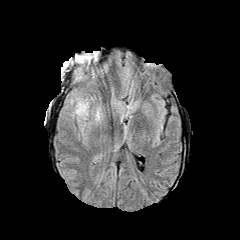
FLAIR magnetic resonance.
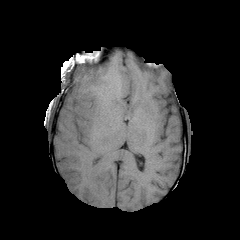
T1-weighted MR image of the same slice.
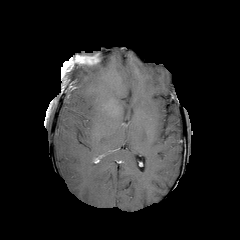
Post-contrast T1-weighted MR.
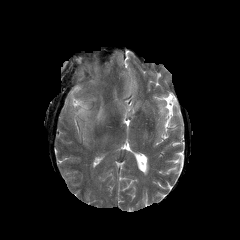
T2-weighted MR.
240x240 px.
Findings:
• edema: box=[75, 98, 88, 115]
• enhancing tumor: box=[104, 98, 122, 116]